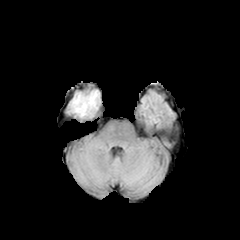
FLAIR MRI.
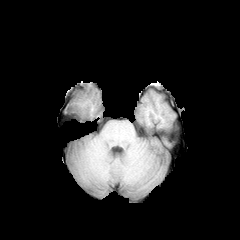
T1-weighted MR.
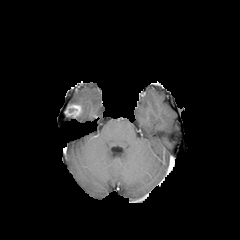
Same slice, post-contrast T1-weighted MR image.
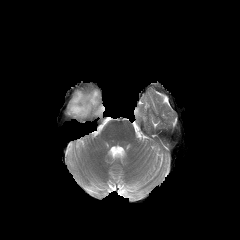
T2-weighted magnetic resonance of the same slice.
<segmentation>
  <edema>69:90:100:118</edema>
  <enhancing_tumor>65:104:82:117</enhancing_tumor>
</segmentation>